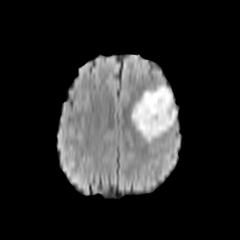
FLAIR MRI.
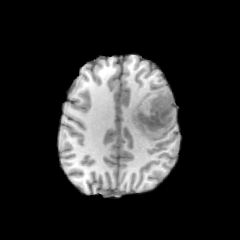
T1-weighted MR image.
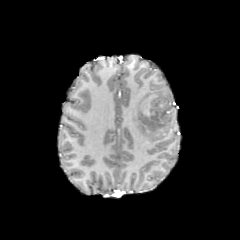
Post-contrast T1-weighted MR image.
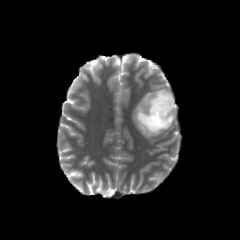
T2-weighted MR.
Brain
Findings:
• edema: <bbox>131, 84, 177, 142</bbox>
• non-enhancing tumor core: <bbox>138, 91, 172, 131</bbox>